Slice index 454 | Field of view 381 mm wide, 0.80 mm slice spacing | CT scan slice
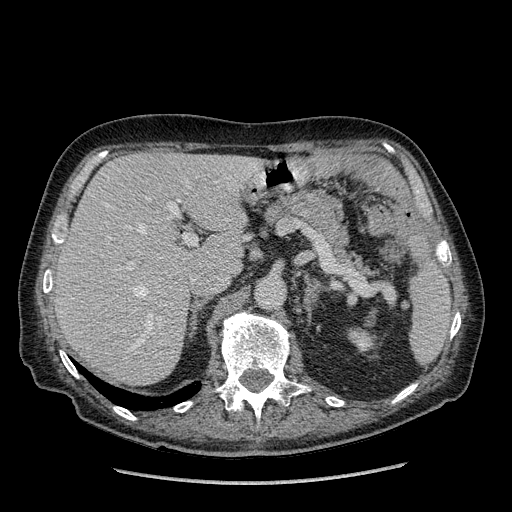

kidney:
  - 348:328:374:350
liver:
  - 55:152:258:385